Field of view 400 mm wide, 1.37 mm slice spacing; Magnetic resonance; Heart; Image size 320x320 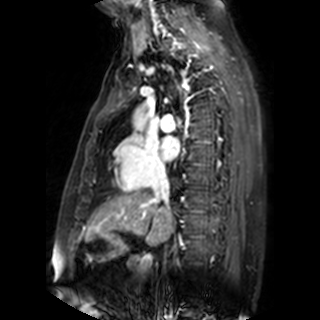
The left atrium is at [160,136,178,160].